Brain, 240x240 px
FLAIR MRI.
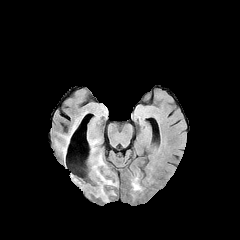
T1-weighted MR.
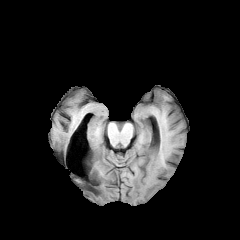
Post-contrast T1-weighted MR.
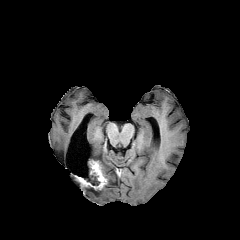
T2-weighted MRI.
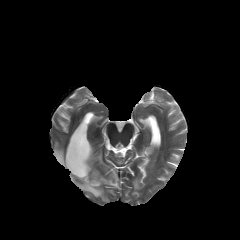
Edema — box=[88, 140, 118, 186]; box=[55, 137, 66, 160]; box=[86, 186, 108, 201].
Non-enhancing tumor core — box=[87, 160, 100, 186].
Enhancing tumor — box=[76, 177, 91, 186]; box=[90, 161, 106, 189].